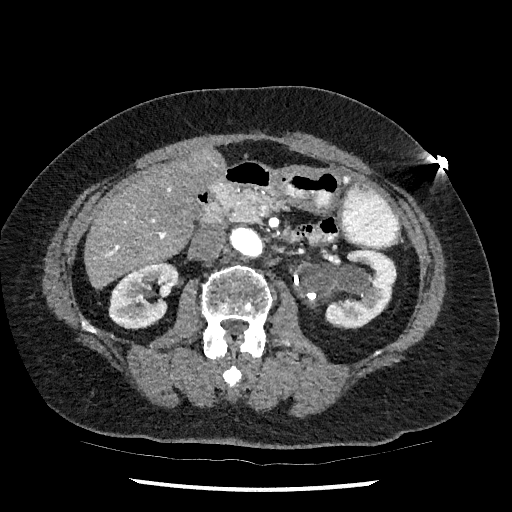

512x512 px. Computed tomography. Liver.

{
  "liver": [
    "(85, 150, 225, 289)"
  ],
  "kidney": [
    "(331, 256, 339, 263)",
    "(109, 263, 177, 327)",
    "(326, 250, 396, 327)"
  ]
}